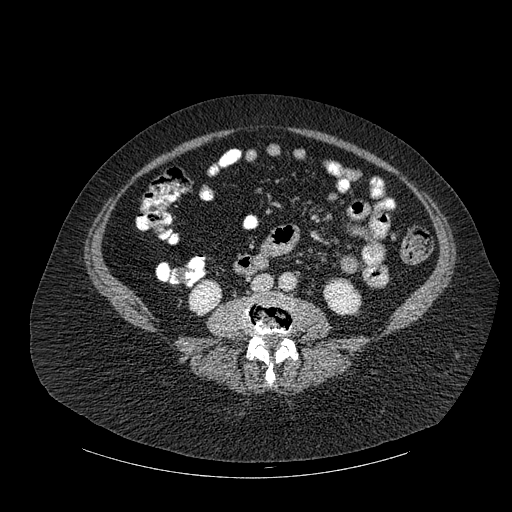
Abdomen; CT image

Bone — 245 297 297 385.
Kidney — 189 281 221 314, 324 281 360 314.